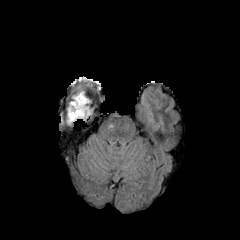
FLAIR magnetic resonance.
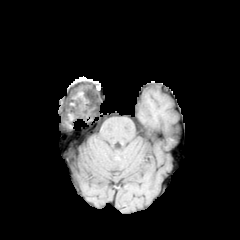
T1-weighted MR image.
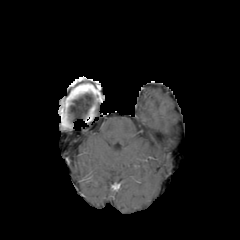
Post-contrast T1-weighted MR image of the same slice.
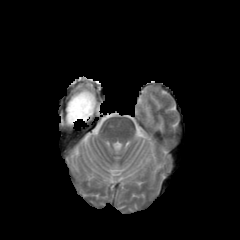
T2-weighted MR image of the same slice.
Brain.
Findings:
* edema: [67,85,89,114]
* non-enhancing tumor core: [68,100,89,122]